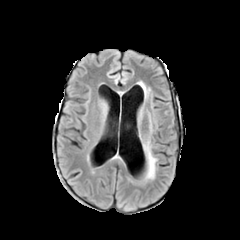
FLAIR MR.
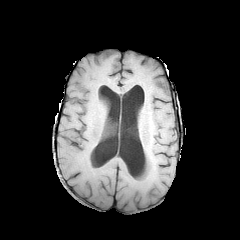
T1-weighted MR image.
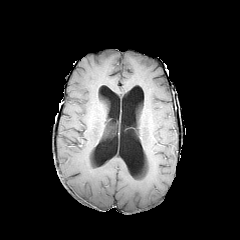
Same slice, post-contrast T1-weighted MR.
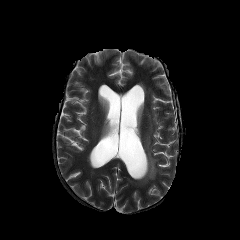
Same slice, T2-weighted MR image.
Brain.
* edema: (142,138,157,180)